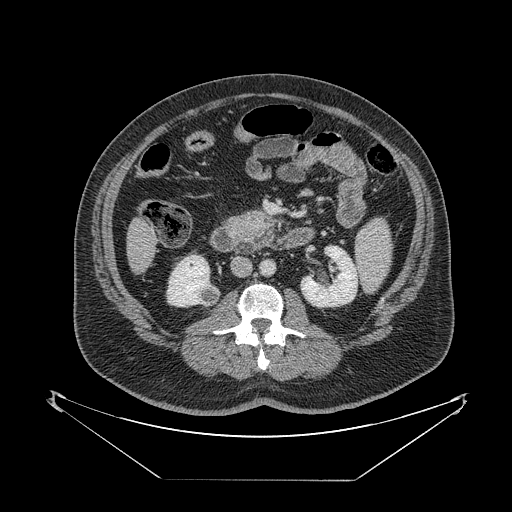
Abdomen | Computed tomography

Pancreas = x1=228 y1=215 x2=273 y2=254.
Pancreatic tumor = x1=232 y1=212 x2=265 y2=235.